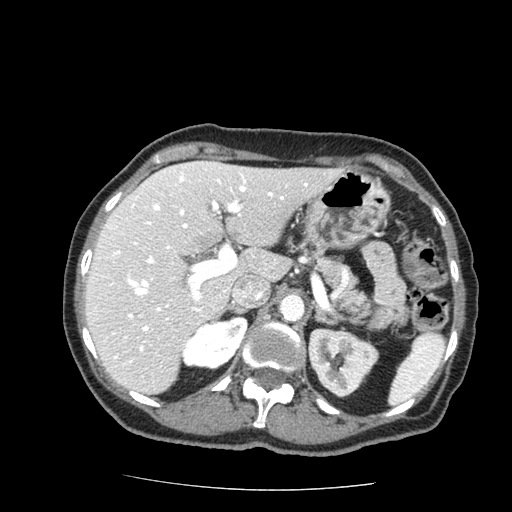

CT scan slice. 512x512 px.

Pancreas — <bbox>296, 237, 375, 318</bbox>.